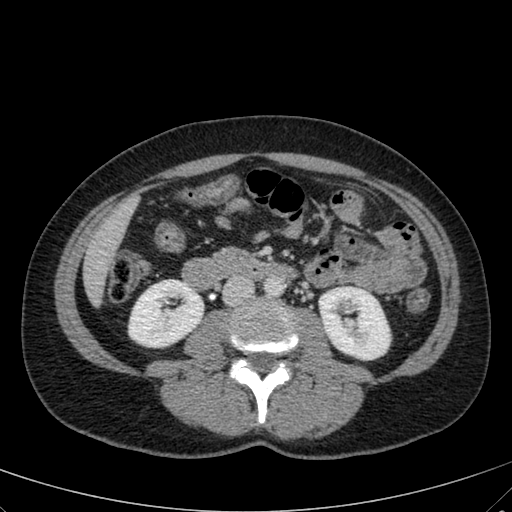 Computed tomography

Kidney — l=129, t=280, r=202, b=346; l=320, t=287, r=389, b=359.
Liver — l=83, t=204, r=131, b=306.